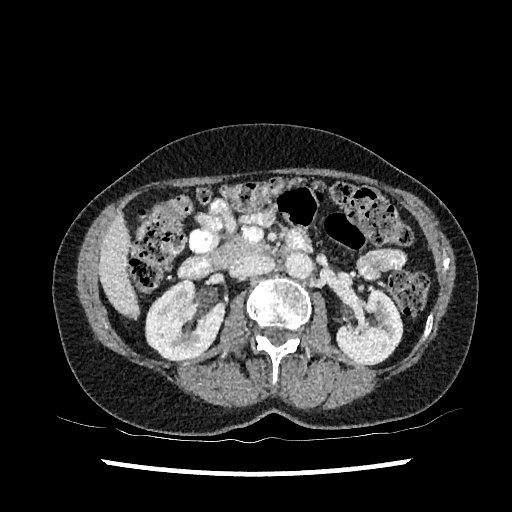

Image size 512x512 | CT image
liver: region(99, 216, 137, 316) | kidney: region(337, 291, 402, 364); region(146, 280, 224, 359)